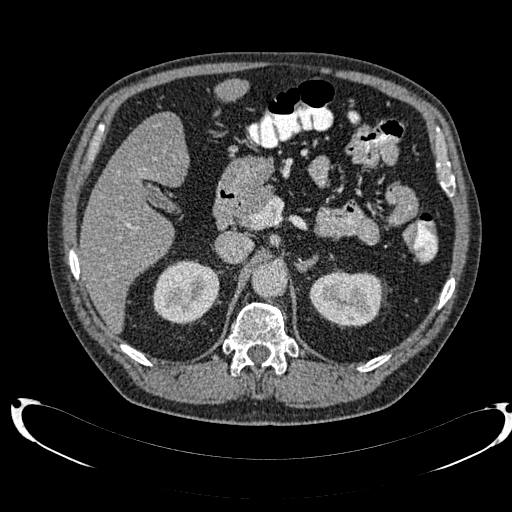
CT.
liver lesion: 150 114 181 138 | kidney: 310 270 382 326, 153 260 218 323 | liver: 216 80 249 101, 80 116 188 333